FLAIR magnetic resonance.
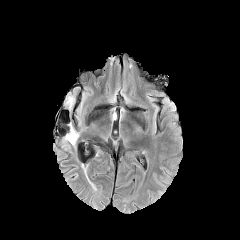
T1-weighted MR image.
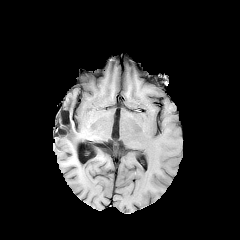
Post-contrast T1-weighted MR.
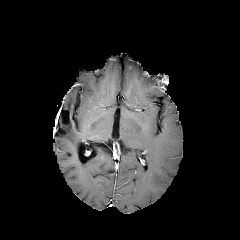
T2-weighted MR image.
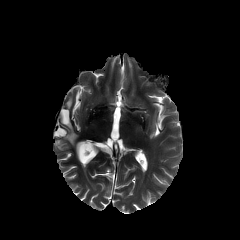
240x240
Edema at bbox(62, 122, 79, 149); bbox(65, 93, 75, 110).